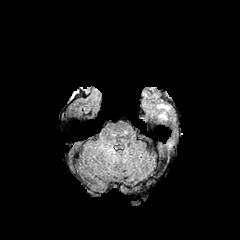
FLAIR MR.
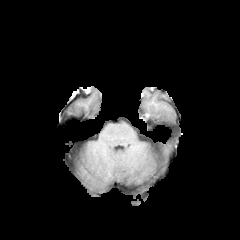
T1-weighted MR image.
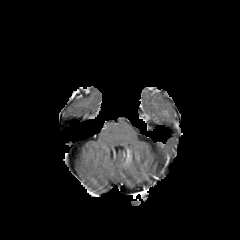
Post-contrast T1-weighted MR image of the same slice.
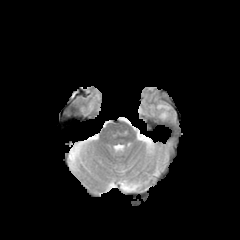
T2-weighted magnetic resonance.
240x240 px.
The edema lies within [x1=153, y1=103, x2=170, y2=120].